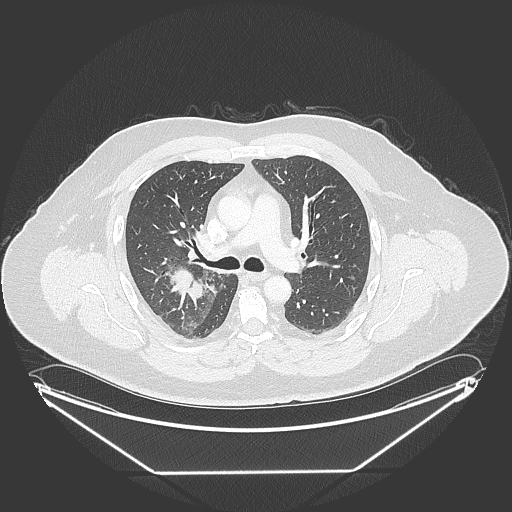 CT image, Thorax
<segmentation>
  <lung_tumor>(164,263,230,301)</lung_tumor>
</segmentation>